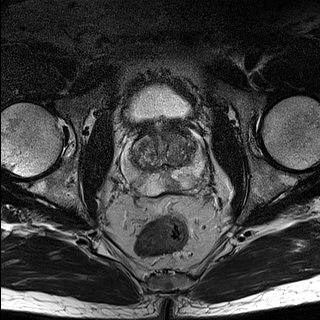
T2-weighted MR.
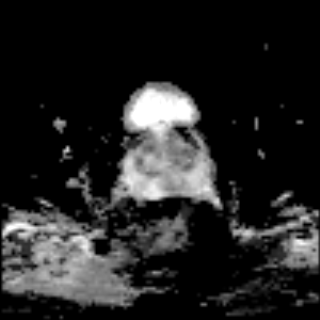
ADC magnetic resonance.
Pelvis
- prostate peripheral zone: x1=123, y1=131, x2=202, y2=194
- prostate transition zone: x1=130, y1=130, x2=196, y2=171